CT image | Liver | Slice 31 of 48 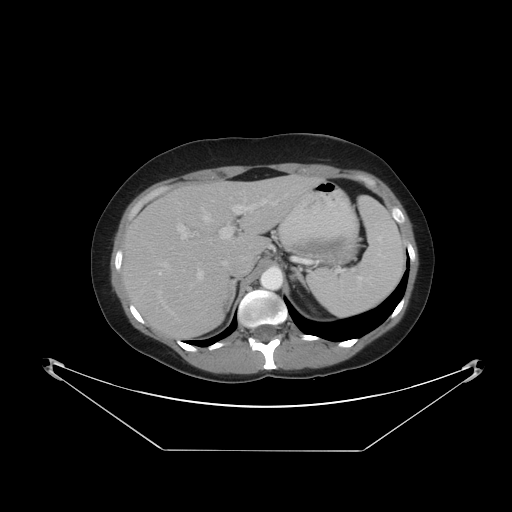
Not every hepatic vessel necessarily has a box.
Hepatic vessel — 196, 270, 203, 279; 157, 290, 173, 314; 222, 261, 227, 265; 219, 224, 232, 239; 161, 263, 167, 266; 177, 224, 187, 238; 232, 204, 256, 213; 259, 195, 277, 205; 201, 206, 211, 223.